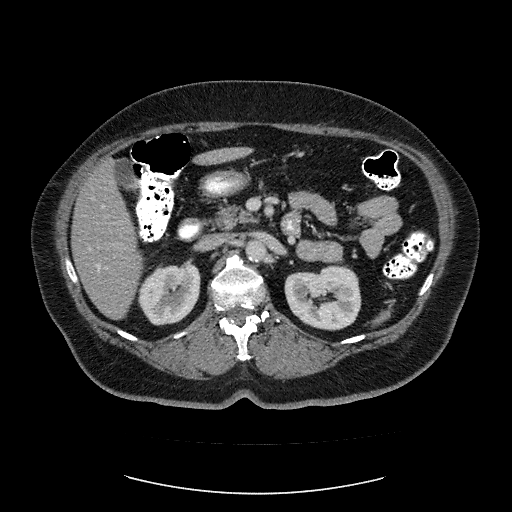

CT slice

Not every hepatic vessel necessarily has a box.
Segmented structures:
* hepatic vessel: <bbox>92, 198, 94, 199</bbox>, <bbox>102, 205, 104, 206</bbox>, <bbox>97, 264, 100, 270</bbox>, <bbox>106, 216, 107, 217</bbox>, <bbox>88, 246, 90, 248</bbox>